MRI. Slice index 14. Medial temporal lobe.
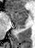 Anterior hippocampus: bounding box box=[9, 9, 27, 22].
Posterior hippocampus: bounding box box=[15, 23, 25, 29].